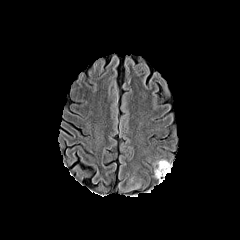
FLAIR MRI.
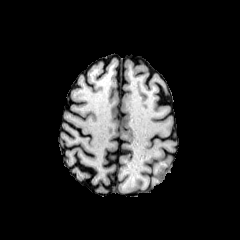
T1-weighted MR image.
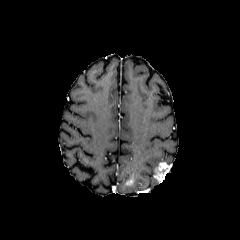
Same slice, post-contrast T1-weighted MR.
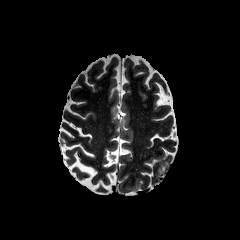
T2-weighted MR of the same slice.
Brain
The edema appears at left=118, top=176, right=141, bottom=192. 2 enhancing tumor regions are located at left=153, top=160, right=172, bottom=181; left=124, top=177, right=134, bottom=185.